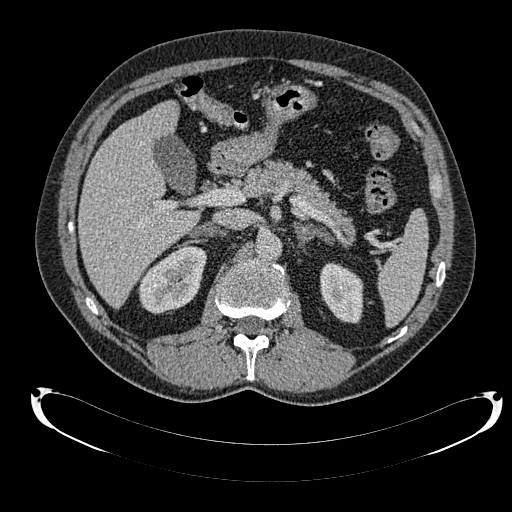 Liver, CT slice
Liver = bbox(79, 101, 199, 307).
Kidney = bbox(320, 264, 362, 322); bbox(140, 247, 206, 312).